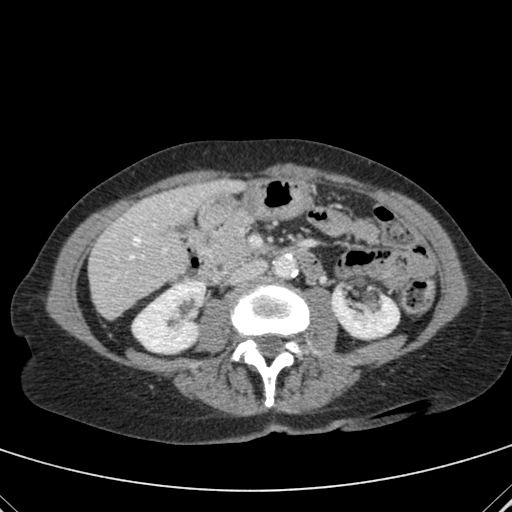

Computed tomography

Kidney: bounding box [134, 281, 204, 352], [332, 290, 398, 337].
Liver: bounding box [90, 178, 245, 318].
Hepatic lesion: bounding box [160, 225, 172, 237].